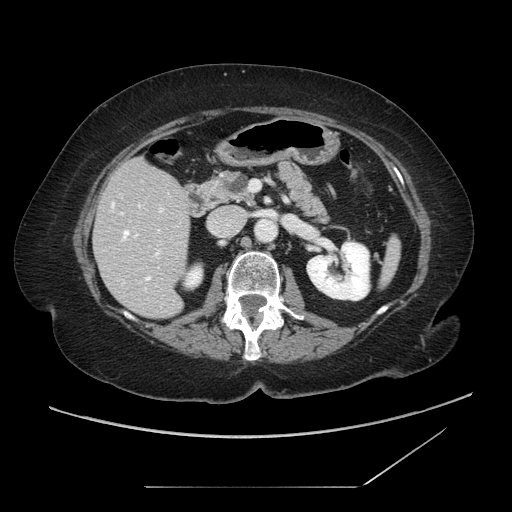

Image size 512x512; Computed tomography
<segmentation>
  <pancreatic_tumor>bbox(223, 174, 248, 193)</pancreatic_tumor>
  <pancreas>bbox(211, 170, 255, 205); bbox(275, 160, 330, 225)</pancreas>
</segmentation>